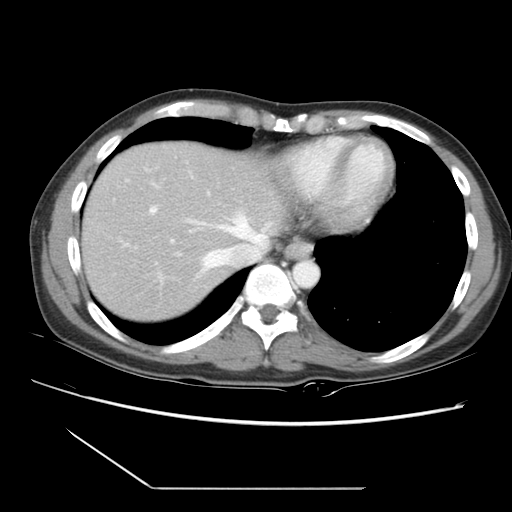 Abdomen; CT image

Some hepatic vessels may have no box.
Annotated regions:
* hepatic vessel: x1=176, y1=253, x2=179, y2=255; x1=170, y1=239, x2=173, y2=243; x1=133, y1=247, x2=136, y2=248; x1=157, y1=271, x2=163, y2=282; x1=207, y1=191, x2=209, y2=195; x1=196, y1=211, x2=271, y2=278; x1=149, y1=206, x2=157, y2=214; x1=156, y1=263, x2=157, y2=264; x1=145, y1=168, x2=150, y2=172; x1=122, y1=243, x2=130, y2=246; x1=119, y1=240, x2=121, y2=242; x1=126, y1=180, x2=128, y2=181; x1=152, y1=184, x2=159, y2=188; x1=189, y1=171, x2=193, y2=178; x1=185, y1=219, x2=207, y2=232